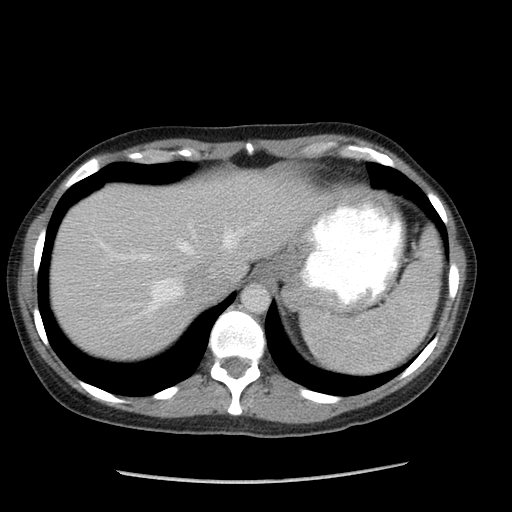 512x512, CT

Spleen: {"x1": 302, "y1": 228, "x2": 442, "y2": 375}.